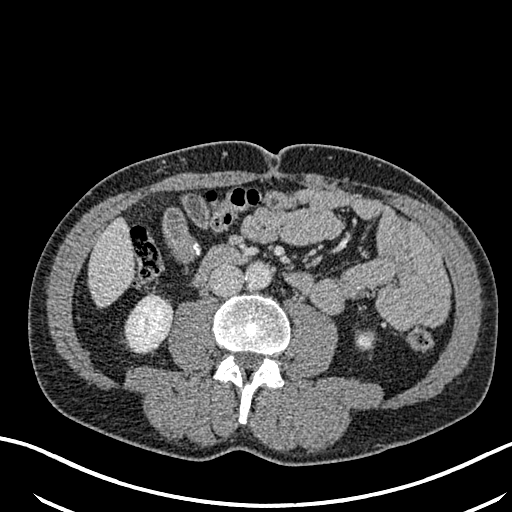 Image size 512x512 | Abdomen | CT image

2 kidney regions are located at (126, 296, 171, 351), (359, 336, 369, 345). The liver lies within (89, 219, 133, 306).